Slice 76 of 155, 240x240, Head
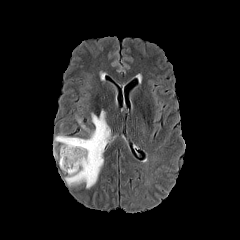
FLAIR MRI.
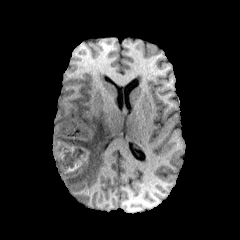
T1-weighted MR image.
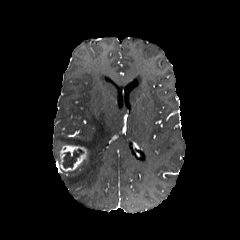
Post-contrast T1-weighted MR.
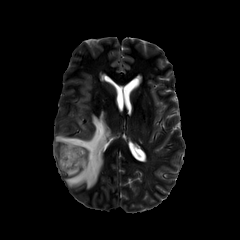
Same slice, T2-weighted magnetic resonance.
edema:
  - box=[54, 111, 111, 189]
enhancing_tumor:
  - box=[59, 145, 87, 171]
non-enhancing_tumor_core:
  - box=[63, 149, 84, 169]